Brain; Slice 127/155
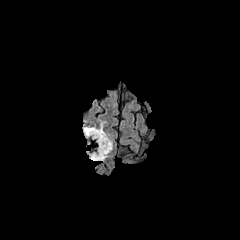
FLAIR magnetic resonance.
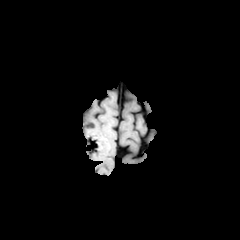
T1-weighted magnetic resonance.
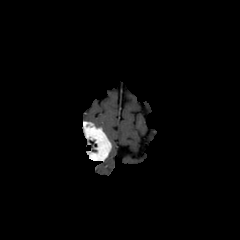
Post-contrast T1-weighted MRI of the same slice.
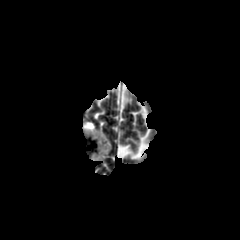
T2-weighted MRI of the same slice.
<segmentation>
  <enhancing_tumor>83,122,111,160</enhancing_tumor>
</segmentation>